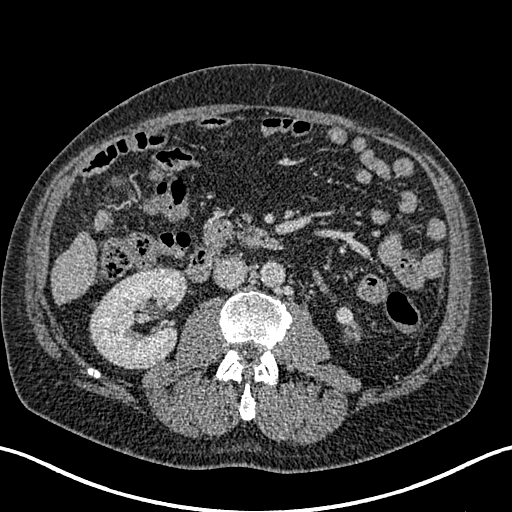

CT image

liver:
  - l=53, t=230, r=96, b=305
  - l=93, t=209, r=112, b=232
kidney:
  - l=337, t=309, r=352, b=323
  - l=90, t=269, r=185, b=368